CT image; 512x512

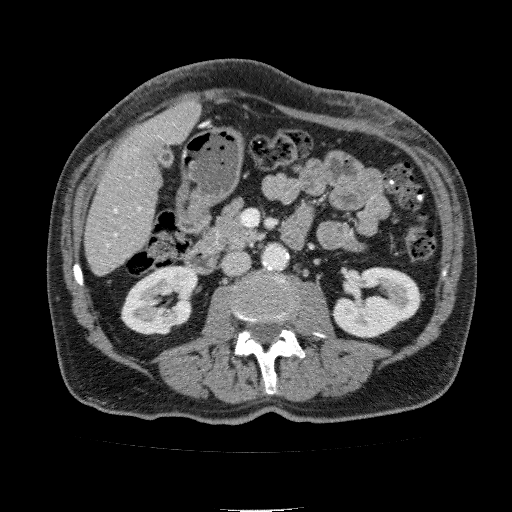 Kidney — 122 267 196 333, 334 268 418 336.
Liver — 87 101 200 273.